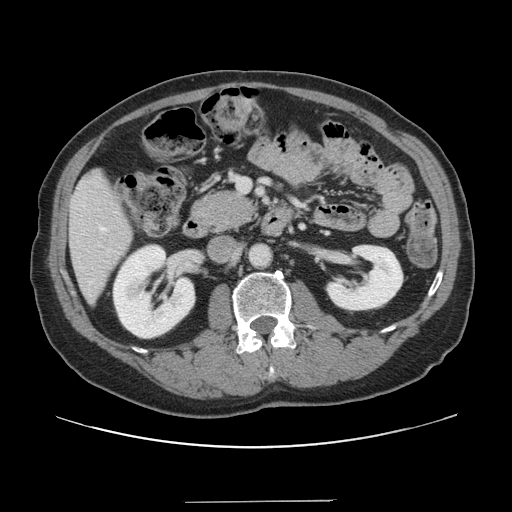
Abdomen; 512x512; CT
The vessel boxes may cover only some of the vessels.
Hepatic vessel: bounding box 237,178,248,191; 100,227,105,230.